512x512. CT scan slice. Slice 20 of 605.
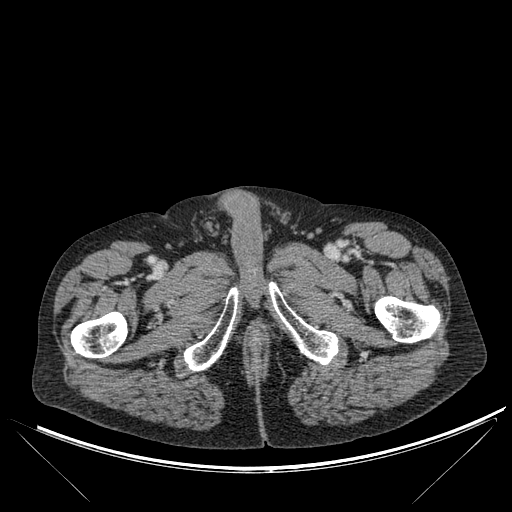 bone:
  - (x1=375, y1=296, x2=439, y2=342)
  - (x1=184, y1=287, x2=238, y2=370)
  - (x1=269, y1=282, x2=338, y2=364)
  - (x1=71, y1=312, x2=127, y2=357)